Computed tomography

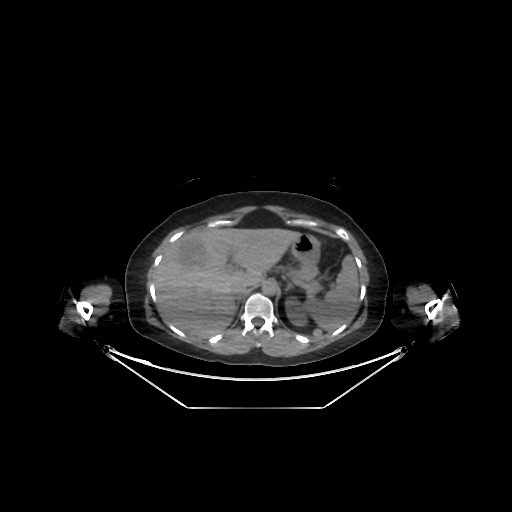

<segmentation>
  <liver>(150, 226, 299, 339)</liver>
  <kidney>(285, 296, 309, 326)</kidney>
</segmentation>